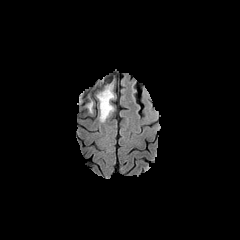
FLAIR magnetic resonance.
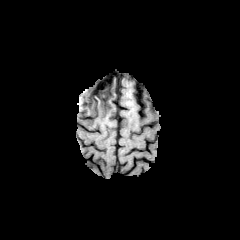
Same slice, T1-weighted MRI.
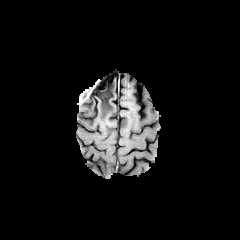
Post-contrast T1-weighted magnetic resonance.
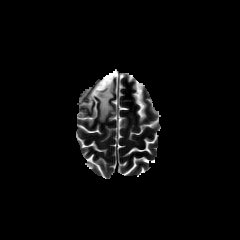
T2-weighted MRI of the same slice.
Non-enhancing tumor core — box=[84, 96, 93, 107].
Edema — box=[92, 81, 115, 122].